Computed tomography. Field of view 500x500 mm. Slice 28/47.
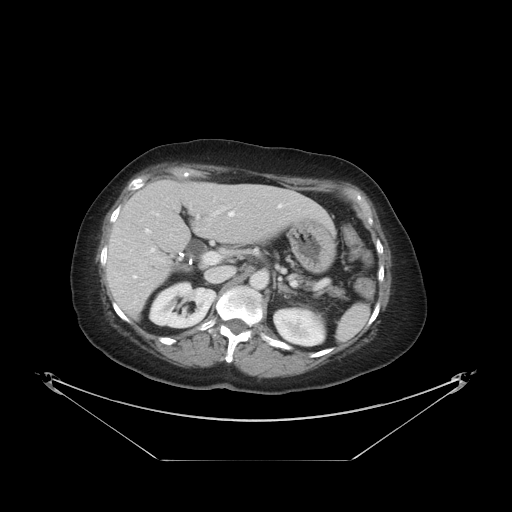

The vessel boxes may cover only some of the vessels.
9 hepatic vessel regions are bounded by [x1=215, y1=211, x2=220, y2=214], [x1=229, y1=212, x2=233, y2=216], [x1=151, y1=249, x2=154, y2=251], [x1=146, y1=230, x2=149, y2=232], [x1=134, y1=276, x2=136, y2=277], [x1=178, y1=247, x2=183, y2=253], [x1=197, y1=216, x2=198, y2=217], [x1=203, y1=252, x2=220, y2=264], [x1=279, y1=205, x2=281, y2=207].